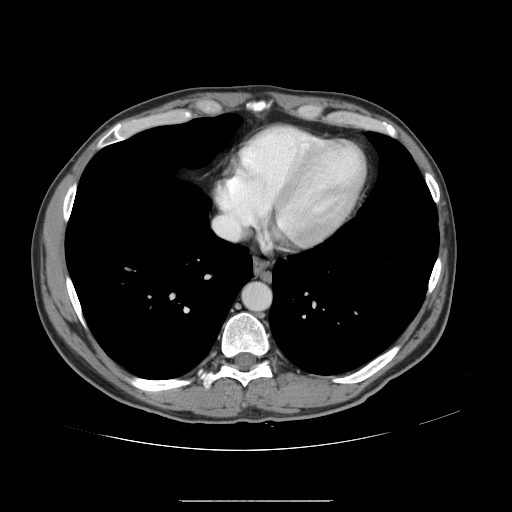

CT. Liver.

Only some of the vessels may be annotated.
The hepatic vessel appears at (left=213, top=217, right=240, bottom=240).